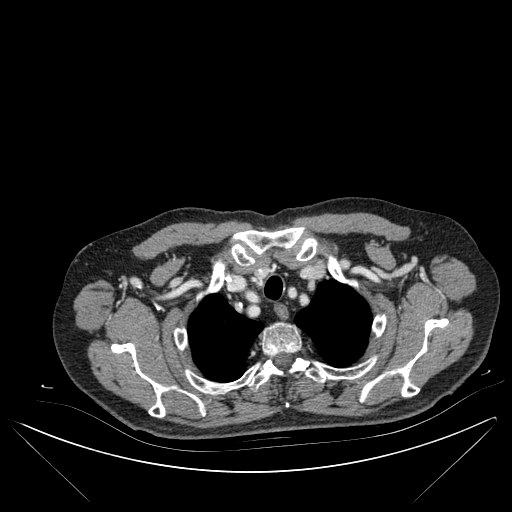

CT slice; 512x512 px

Bone — (328, 256, 345, 282), (372, 314, 386, 336), (262, 329, 300, 356), (185, 357, 376, 392), (296, 238, 316, 261), (231, 227, 303, 265), (174, 328, 186, 349), (360, 318, 448, 401), (111, 343, 205, 417), (210, 260, 231, 292).
Lung — (295, 280, 371, 367), (264, 276, 282, 299), (188, 294, 263, 382).